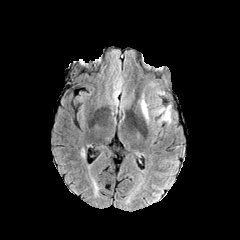
FLAIR MR image.
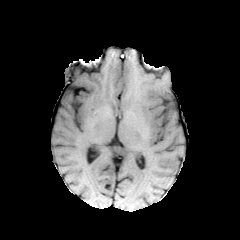
T1-weighted MRI of the same slice.
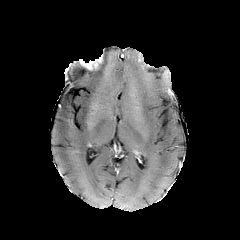
Post-contrast T1-weighted MR of the same slice.
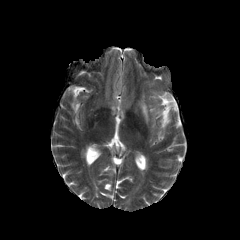
T2-weighted MRI of the same slice.
• edema: box=[141, 100, 148, 119]; box=[159, 105, 171, 121]